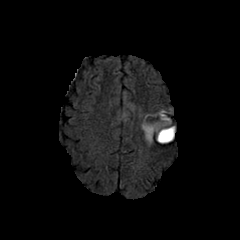
FLAIR MRI.
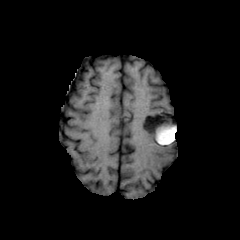
T1-weighted MRI.
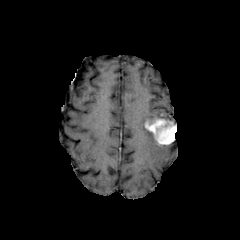
Post-contrast T1-weighted MR image.
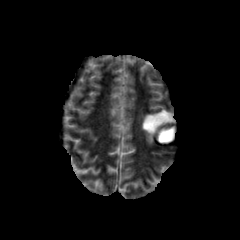
Same slice, T2-weighted magnetic resonance.
Brain, 240x240
Non-enhancing tumor core at 146:110:171:121.
Enhancing tumor at 144:118:175:143.
Edema at 139:108:173:145, 126:103:135:111.